Computed tomography | Image size 512x512 | Liver
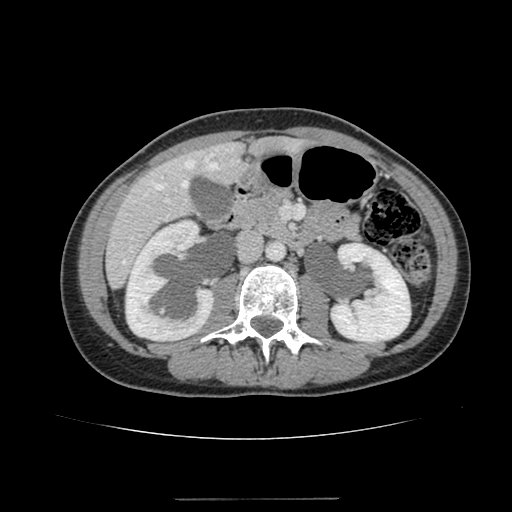
liver: [x1=105, y1=134, x2=310, y2=287] | kidney: [x1=126, y1=221, x2=213, y2=340], [x1=331, y1=243, x2=410, y2=341]